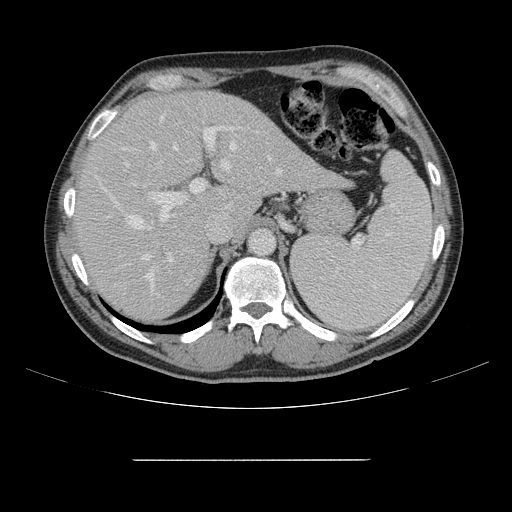

CT scan slice; Image size 512x512
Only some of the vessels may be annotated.
The principal 15 hepatic vessel regions (of 24) are bounded by (x1=145, y1=273, x2=153, y2=294), (x1=221, y1=159, x2=229, y2=169), (x1=190, y1=178, x2=208, y2=192), (x1=151, y1=192, x2=180, y2=221), (x1=128, y1=215, x2=150, y2=229), (x1=160, y1=115, x2=163, y2=120), (x1=112, y1=198, x2=117, y2=205), (x1=102, y1=187, x2=106, y2=191), (x1=230, y1=143, x2=235, y2=149), (x1=276, y1=169, x2=280, y2=172), (x1=151, y1=142, x2=155, y2=149), (x1=173, y1=145, x2=177, y2=149), (x1=143, y1=254, x2=149, y2=259), (x1=203, y1=127, x2=236, y2=155), (x1=167, y1=253, x2=172, y2=261).